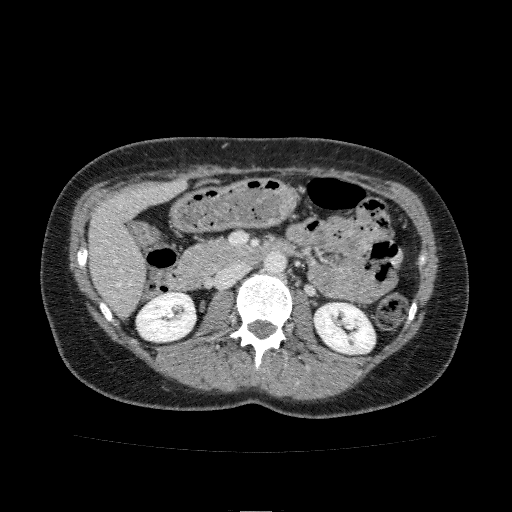
Abdomen. 512x512. CT image. Kidney: box=[314, 303, 374, 353]; box=[136, 293, 195, 341].
Liver: box=[88, 181, 184, 315].